Slice 49 of 129 | CT | 512x512 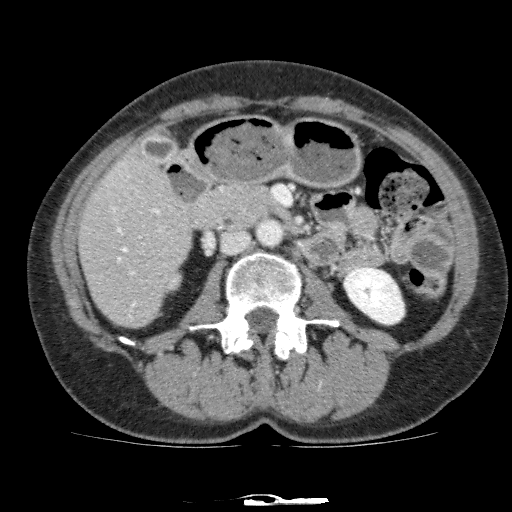 The kidney is located at [344, 267, 403, 323]. The focal liver lesion is bounded by [143, 173, 152, 184]. The liver is at [78, 144, 192, 328].